Slice 81 of 155
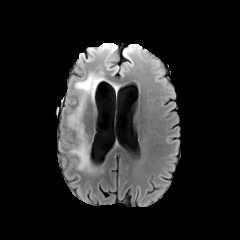
FLAIR MR image.
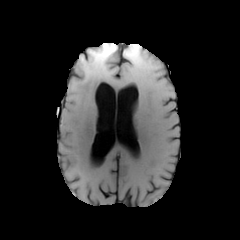
T1-weighted magnetic resonance.
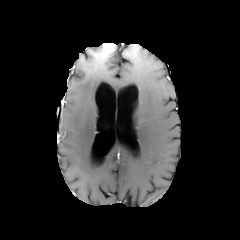
Same slice, post-contrast T1-weighted magnetic resonance.
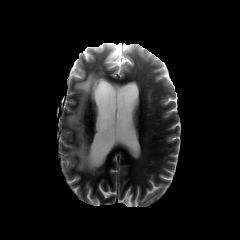
T2-weighted MRI of the same slice.
Annotated regions:
- edema: bbox(104, 45, 143, 73); bbox(76, 55, 94, 69); bbox(68, 71, 105, 172)
- enhancing tumor: bbox(100, 45, 114, 57)
- non-enhancing tumor core: bbox(82, 46, 117, 64)